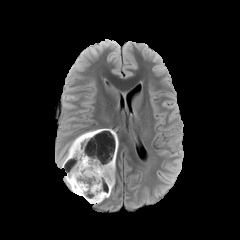
FLAIR MRI.
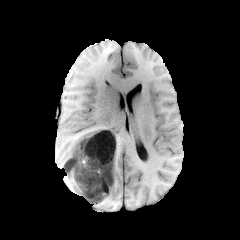
T1-weighted MR image.
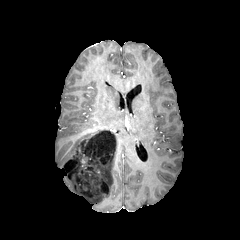
Post-contrast T1-weighted MR image.
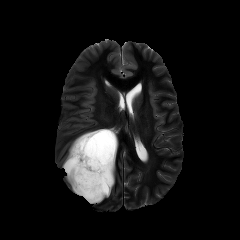
T2-weighted MR image.
The non-enhancing tumor core is bounded by <box>64,129,114,201</box>. 4 edema regions appear at <box>99,129,116,145</box>, <box>66,174,81,195</box>, <box>62,137,77,166</box>, <box>83,168,115,203</box>.